Field of view 464x464 mm; Computed tomography

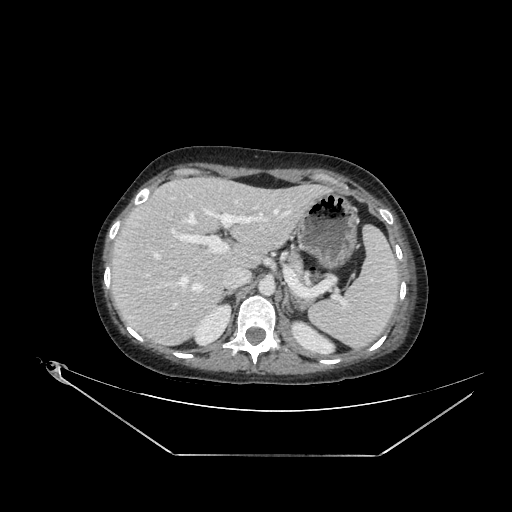
kidney: [x1=191, y1=306, x2=230, y2=344], [x1=292, y1=323, x2=333, y2=353] | liver: [x1=111, y1=182, x2=323, y2=345]